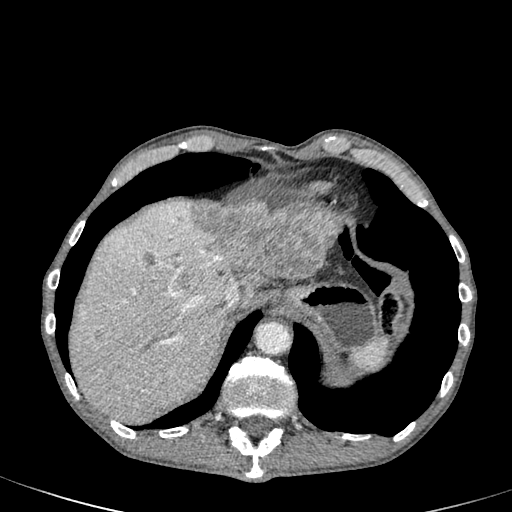
Abdomen. CT image.

The liver lesion is bounded by x1=189 y1=202 x2=341 y2=304. 2 liver regions are bounded by x1=71 y1=201 x2=240 y2=423, x1=240 y1=291 x2=249 y2=307.